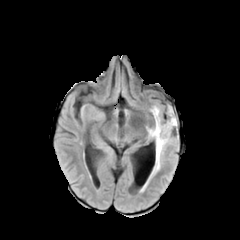
FLAIR MR image.
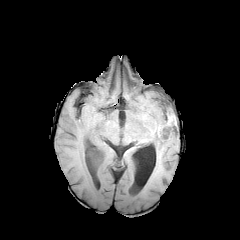
T1-weighted magnetic resonance of the same slice.
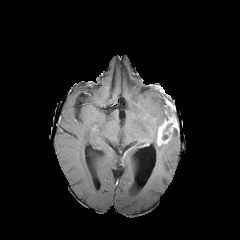
Same slice, post-contrast T1-weighted MR.
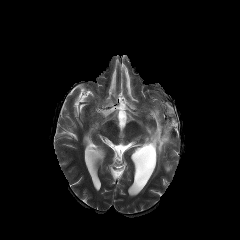
Same slice, T2-weighted MRI.
Brain. 240x240 px.
edema: bbox=[146, 105, 178, 171] | enhancing tumor: bbox=[156, 115, 177, 145] | non-enhancing tumor core: bbox=[164, 104, 173, 121]